Slice 45/155
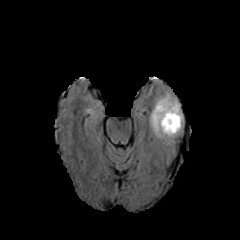
FLAIR MR.
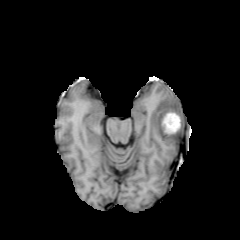
Same slice, T1-weighted MR image.
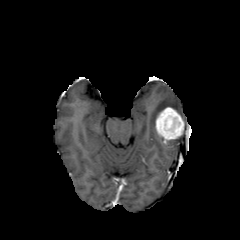
Same slice, post-contrast T1-weighted MRI.
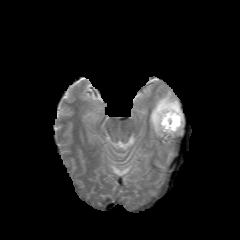
Same slice, T2-weighted magnetic resonance.
Enhancing tumor — box=[163, 113, 179, 132].
Edema — box=[148, 89, 183, 145].
Non-enhancing tumor core — box=[153, 100, 177, 131].